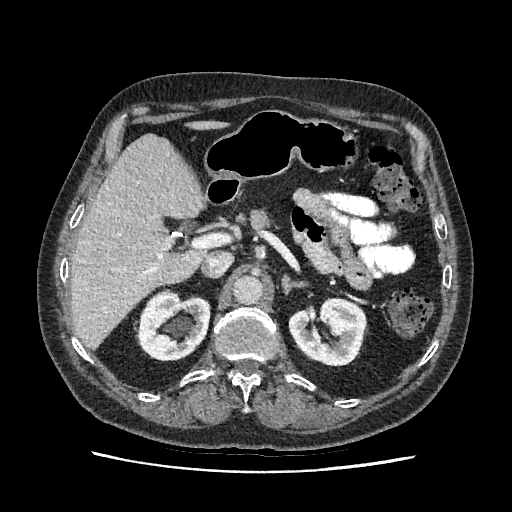 CT scan slice; Liver
Annotated regions:
- liver: (71,134,206,348), (190,122,226,129)
- kidney: (139,292,209,359), (289,299,365,364)